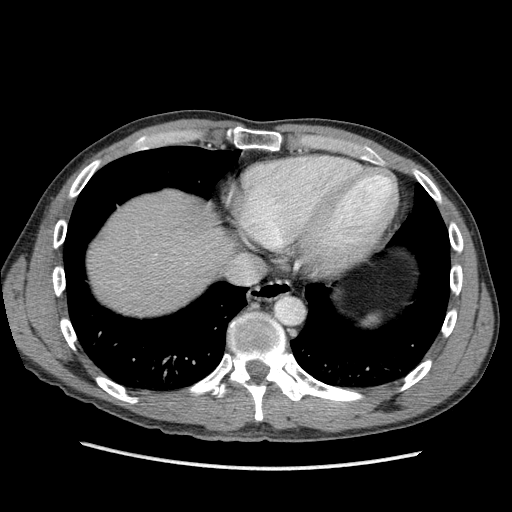
CT | Liver
* liver: 87:189:242:317